CT, Abdomen, 512x512 px, Slice 53 of 109
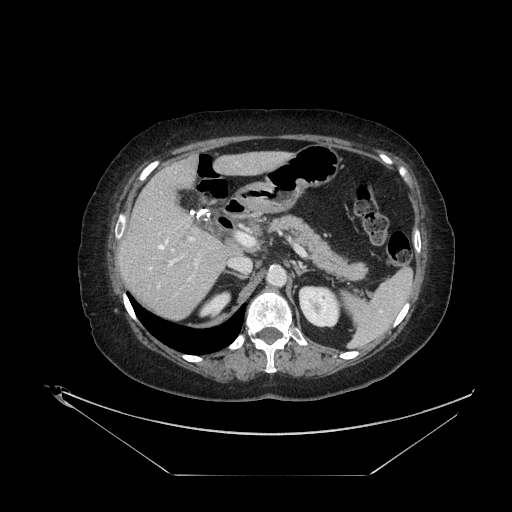

Pancreas at <box>269,215,367,280</box>.